Abdomen; Computed tomography 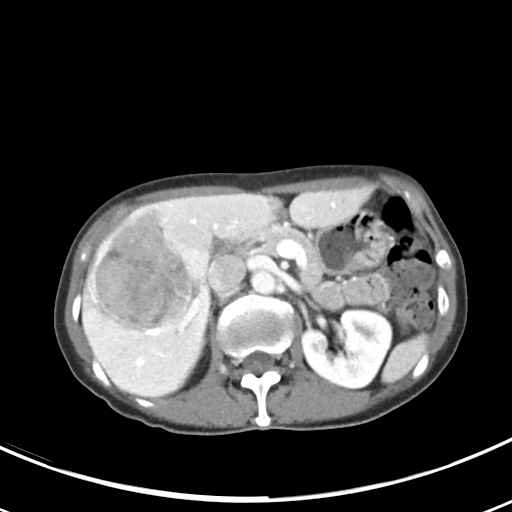 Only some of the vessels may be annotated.
<segmentation>
  <liver_tumor>box(90, 205, 203, 334)</liver_tumor>
</segmentation>